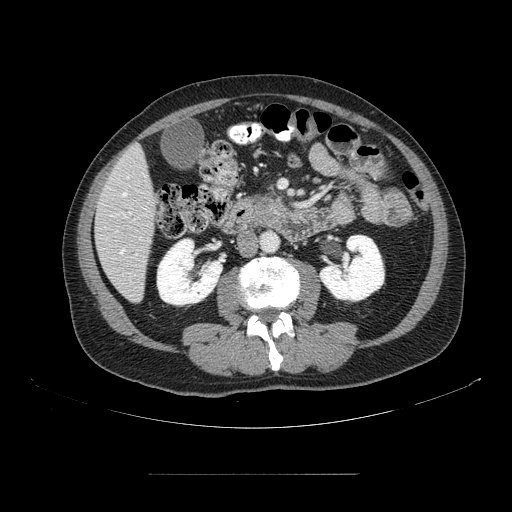
CT scan slice

pancreas:
  - [246, 192, 291, 230]